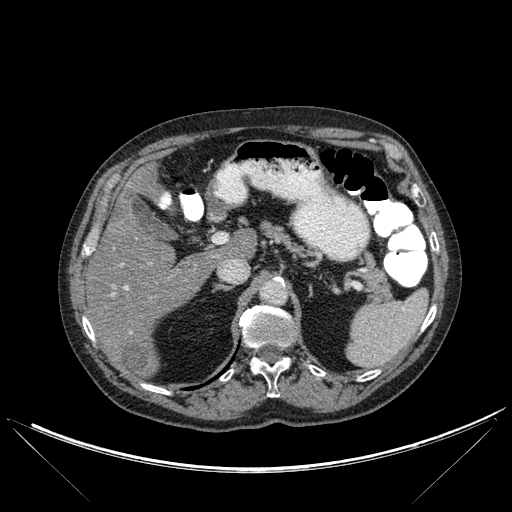 Computed tomography. 512x512. Liver.
Hepatic lesion: bbox(121, 343, 148, 371).
Liver: bbox(86, 164, 216, 377); bbox(213, 229, 257, 263).
Bone: bbox(357, 370, 379, 381); bbox(83, 317, 94, 340); bbox(430, 232, 438, 250); bbox(142, 384, 169, 394); bbox(239, 305, 295, 348); bbox(250, 357, 290, 397); bbox(309, 365, 325, 376); bbox(220, 369, 233, 381); bbox(421, 306, 435, 330).